Slice index 105
FLAIR magnetic resonance.
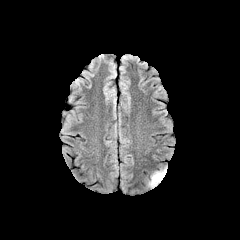
T1-weighted magnetic resonance.
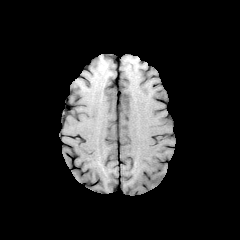
Post-contrast T1-weighted MR.
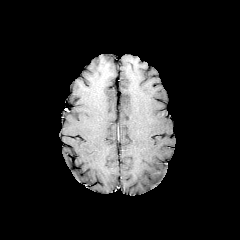
T2-weighted magnetic resonance.
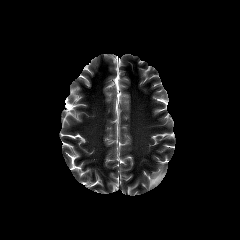
edema:
  - (147, 166, 167, 187)